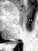
Magnetic resonance

The posterior hippocampus is located at x1=13, y1=42, x2=18, y2=43.